Slice 54/155. 240x240 px.
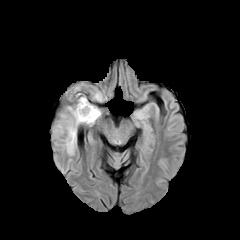
FLAIR MR.
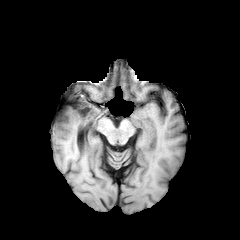
T1-weighted MR.
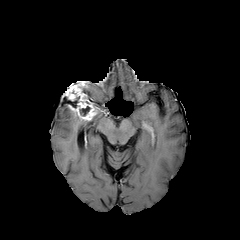
Post-contrast T1-weighted magnetic resonance of the same slice.
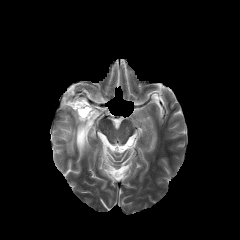
T2-weighted MR of the same slice.
non-enhancing_tumor_core:
  - (80,106,89,115)
  - (80,82,101,113)
  - (64,94,79,117)
edema:
  - (86,84,102,109)
  - (54,108,101,151)
enhancing_tumor:
  - (65,82,99,120)